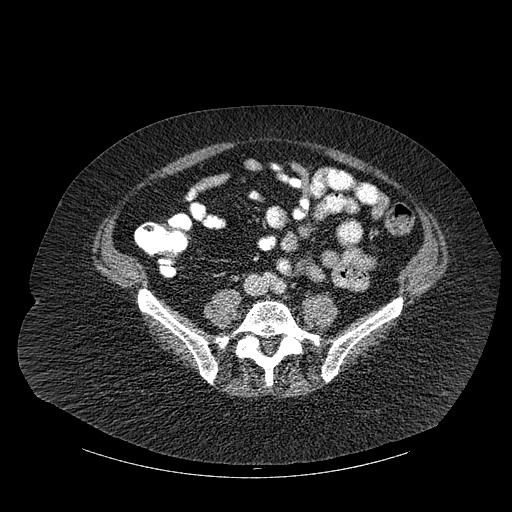

512x512 | Computed tomography
bone: x1=216 y1=336 x2=228 y2=347, x1=322 y1=297 x2=402 y2=381, x1=138 y1=289 x2=217 y2=383, x1=233 y1=301 x2=320 y2=385